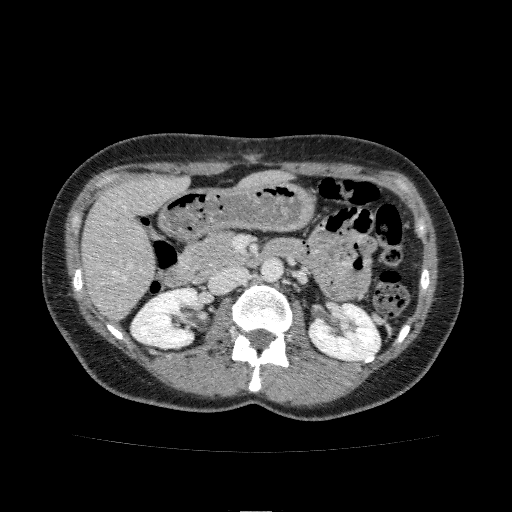 CT image, 512x512
Kidney: (x1=132, y1=288, x2=197, y2=347), (x1=309, y1=304, x2=379, y2=360).
Liver: (x1=238, y1=170, x2=292, y2=188), (x1=82, y1=176, x2=189, y2=319).